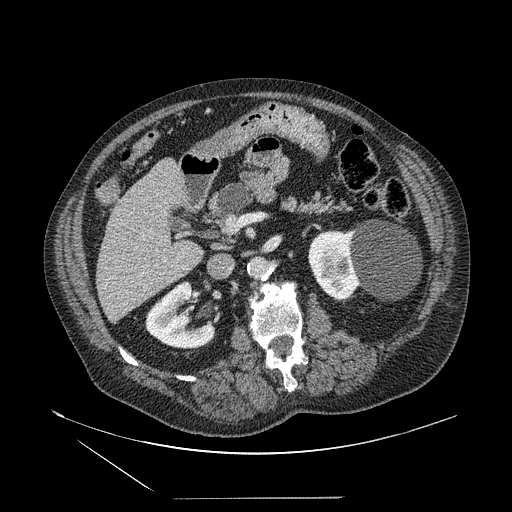

512x512, Computed tomography

2 pancreas regions appear at [208, 184, 256, 223], [278, 192, 352, 216]. The pancreatic tumor lies within [218, 182, 252, 214].